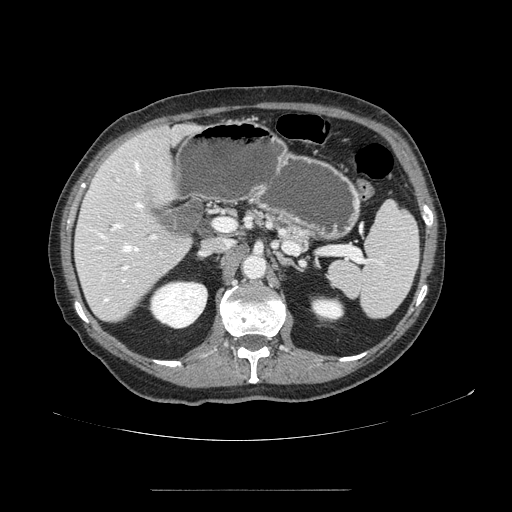
Abdomen. Image size 512x512. CT image. Segmented structures:
* pancreas: <bbox>243, 206, 317, 247</bbox>